Field of view 240 mm wide, 1.00 mm slice spacing, Slice 119/155
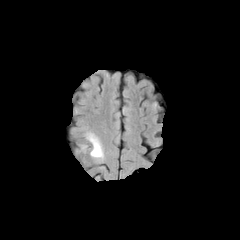
FLAIR magnetic resonance.
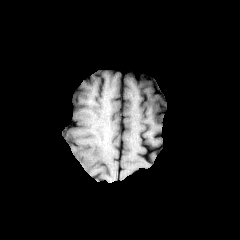
T1-weighted MRI of the same slice.
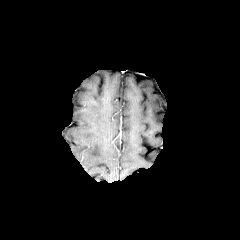
Post-contrast T1-weighted MRI.
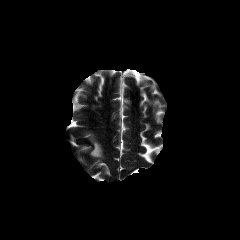
T2-weighted MR.
Edema = left=90, top=137, right=102, bottom=157.